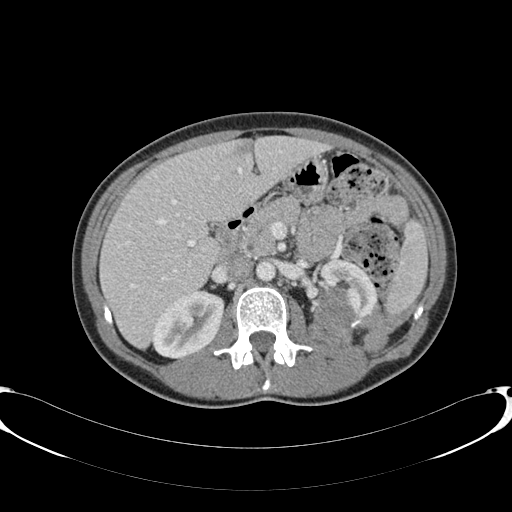
Liver. CT scan slice.

2 kidney regions appear at l=153, t=292, r=222, b=357; l=312, t=259, r=376, b=349. The liver lies within l=101, t=136, r=332, b=348. The liver lesion is at l=237, t=140, r=253, b=152.